Slice 78/155. Image size 240x240. Brain.
FLAIR magnetic resonance.
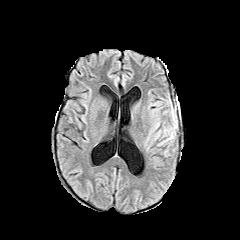
T1-weighted MR.
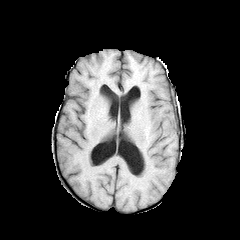
Post-contrast T1-weighted MR.
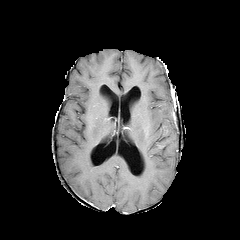
T2-weighted magnetic resonance.
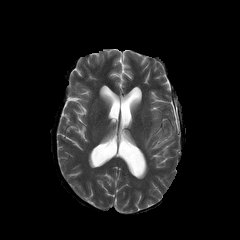
The edema appears at (left=156, top=99, right=177, bottom=147).